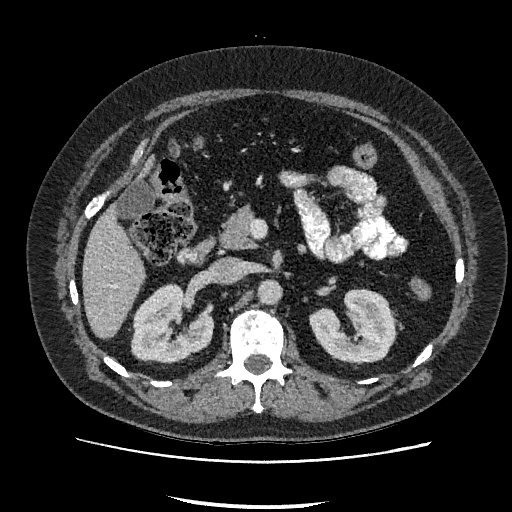 Liver, Computed tomography
2 kidney regions are located at x1=310, y1=290, x2=394, y2=361; x1=132, y1=286, x2=212, y2=361. 2 liver regions are located at x1=141, y1=158, x2=153, y2=176; x1=82, y1=204, x2=144, y2=337.